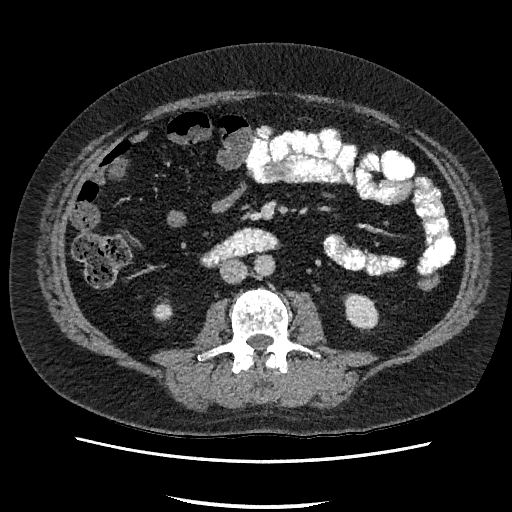
Abdomen | Image size 512x512 | Computed tomography
Segmented structures:
* kidney: 347, 296, 376, 326; 157, 306, 169, 316